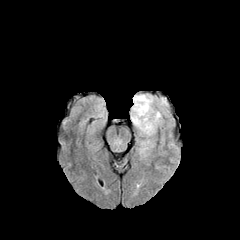
FLAIR MRI.
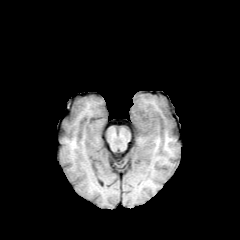
T1-weighted MR of the same slice.
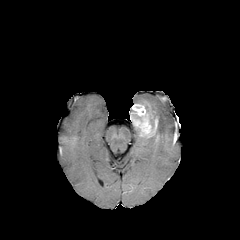
Post-contrast T1-weighted MR.
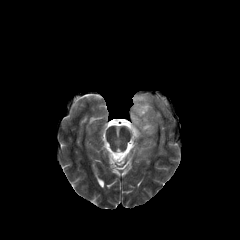
T2-weighted MRI of the same slice.
240x240 px. Brain.
{"enhancing_tumor": ["x1=130 y1=104 x2=157 y2=136"], "edema": ["x1=133 y1=93 x2=170 y2=126", "x1=135 y1=137 x2=155 y2=159"], "non-enhancing_tumor_core": ["x1=136 y1=100 x2=158 y2=129"]}